MRI slice, Field of view 35 mm wide, 1.00 mm slice spacing, Slice index 5, Hippocampus

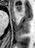

The anterior hippocampus appears at x1=14, y1=5, x2=21, y2=11.